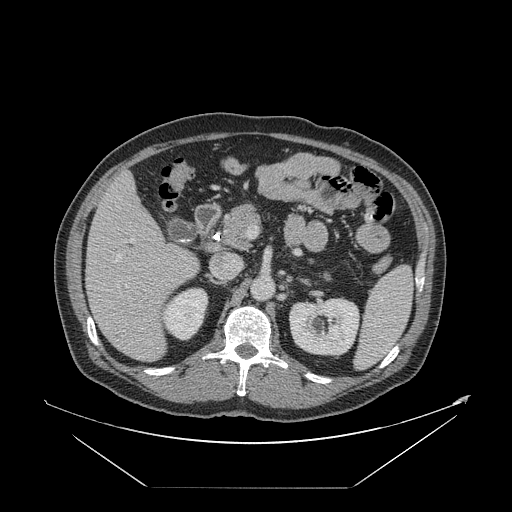

CT slice | Liver

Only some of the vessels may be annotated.
<segmentation>
  <hepatic_vessel>115, 255, 120, 261; 124, 239, 134, 242</hepatic_vessel>
</segmentation>